Slice index 13.
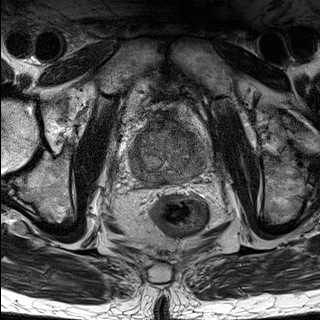
T2-weighted MRI.
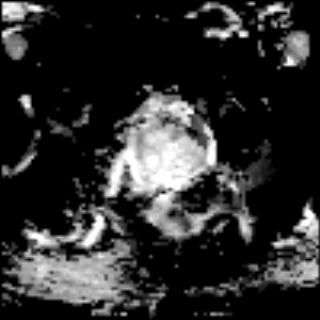
ADC MR of the same slice.
{"prostate_transition_zone": ["left=133, top=126, right=204, bottom=171"], "prostate_peripheral_zone": ["left=131, top=149, right=205, bottom=182"]}